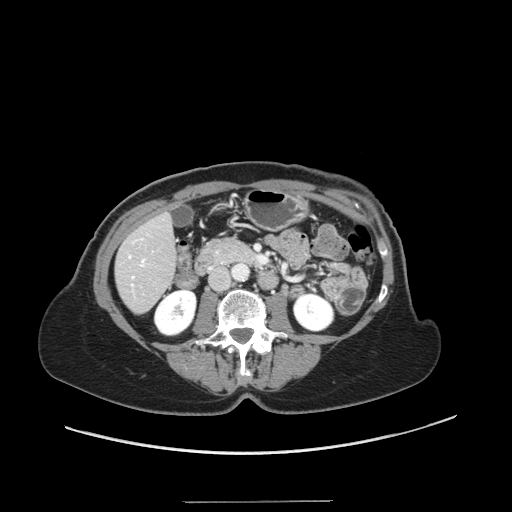
CT slice | 512x512 | Liver
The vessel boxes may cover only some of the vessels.
4 hepatic vessel regions are bounded by x1=141, y1=259, x2=144, y2=265; x1=129, y1=255, x2=130, y2=257; x1=132, y1=284, x2=133, y2=286; x1=140, y1=238, x2=142, y2=239.